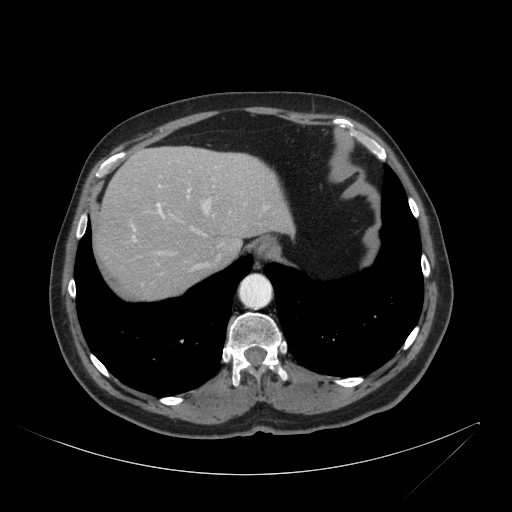

CT slice

<segmentation>
  <liver>left=95, top=147, right=293, bottom=297</liver>
</segmentation>